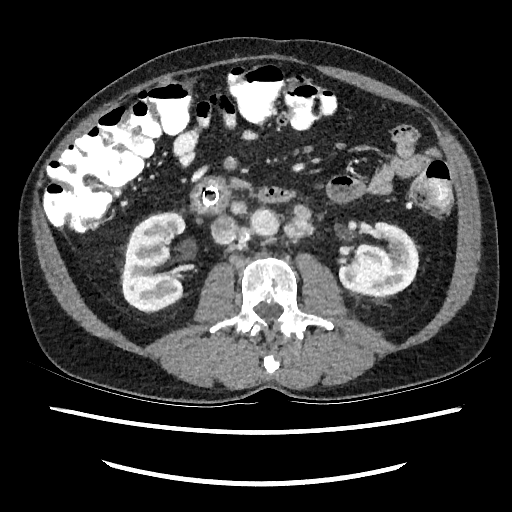

CT image; Abdomen
2 kidney regions appear at x1=339 y1=223 x2=417 y2=295, x1=123 y1=213 x2=184 y2=311.